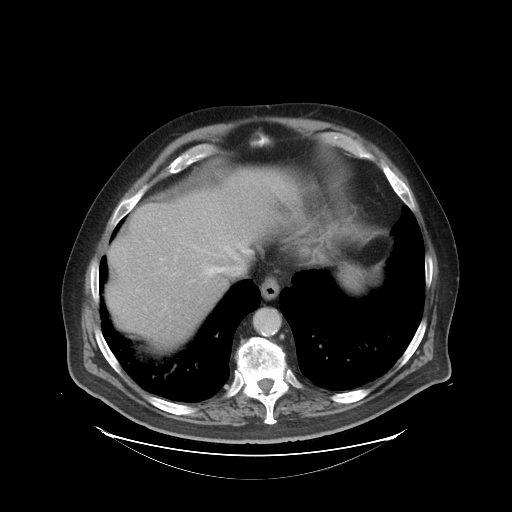

CT
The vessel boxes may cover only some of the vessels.
Findings:
* hepatic vessel: region(202, 267, 224, 274); region(224, 247, 231, 253); region(219, 236, 222, 239); region(232, 242, 246, 251); region(160, 258, 164, 260); region(218, 242, 223, 247); region(162, 301, 168, 309); region(177, 249, 178, 250)